Slice 94 of 155
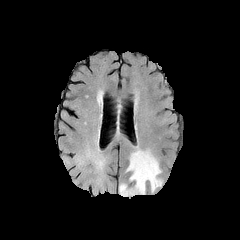
FLAIR MRI.
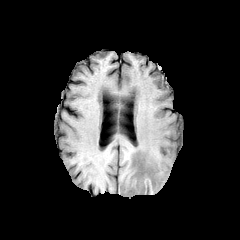
T1-weighted MR image.
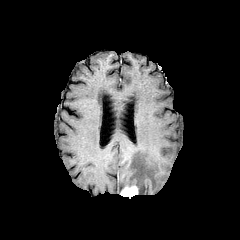
Post-contrast T1-weighted MR of the same slice.
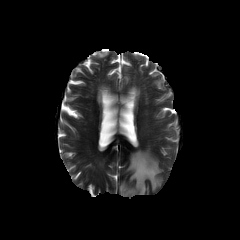
T2-weighted magnetic resonance.
Edema = [126, 150, 161, 194].
Enhancing tumor = [120, 185, 138, 196].